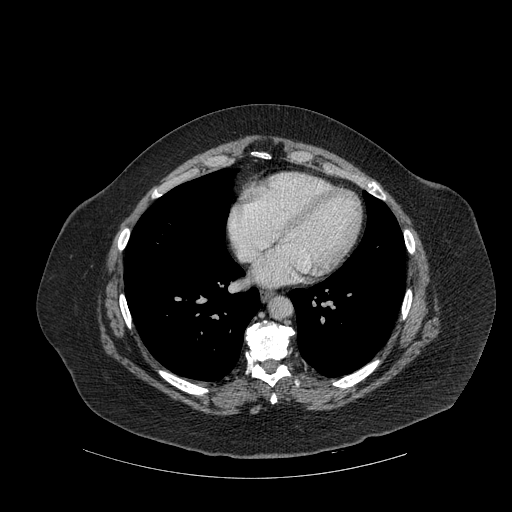

Image size 512x512; CT slice; Chest
Annotated regions:
- lung: (290,192,405,377), (124,168,260,381)
- bone: (402,290,411,318), (333,360,378,387), (159,371,207,394), (404,230,414,253), (118,229,129,249), (252,152,269,158), (246,321,294,386), (119,295,130,327)